CT, Liver, Slice 347/536
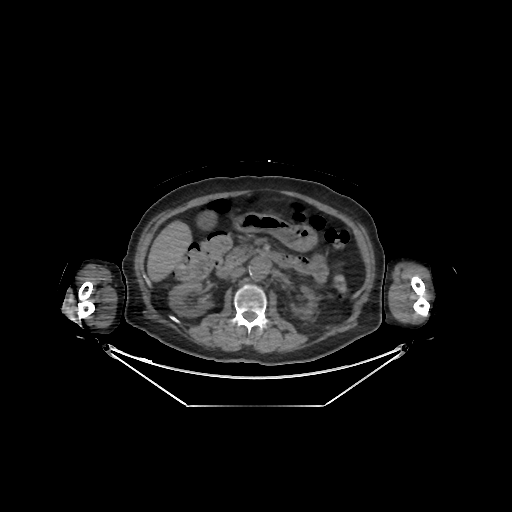 - kidney: rect(169, 281, 213, 317); rect(290, 286, 319, 319)
- liver: rect(148, 222, 190, 279)
- bone: rect(78, 282, 94, 319); rect(233, 285, 266, 332); rect(411, 276, 429, 316)